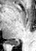 MRI slice. Image size 36x51. Posterior hippocampus = (12, 42, 19, 45).